CT image.
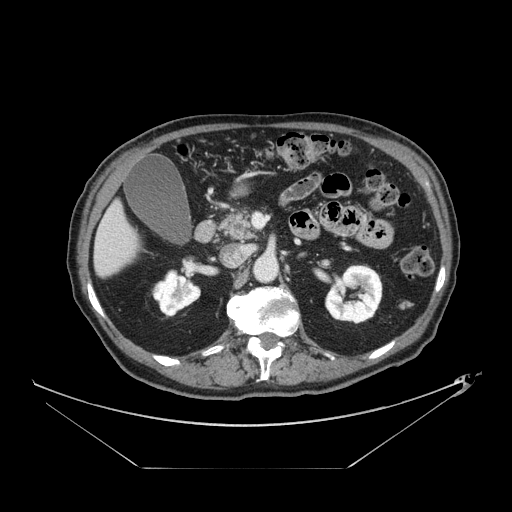

pancreas:
  - 220:212:253:240
pancreatic_tumor:
  - 234:223:243:231